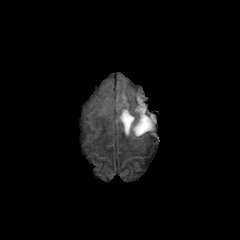
FLAIR MR.
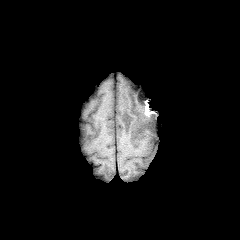
T1-weighted MR.
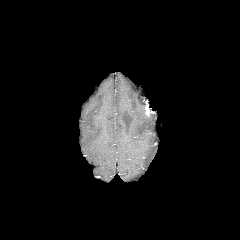
Post-contrast T1-weighted MR.
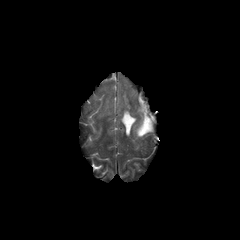
T2-weighted magnetic resonance.
Brain
edema:
  - x1=116 y1=95 x2=155 y2=138